CT slice 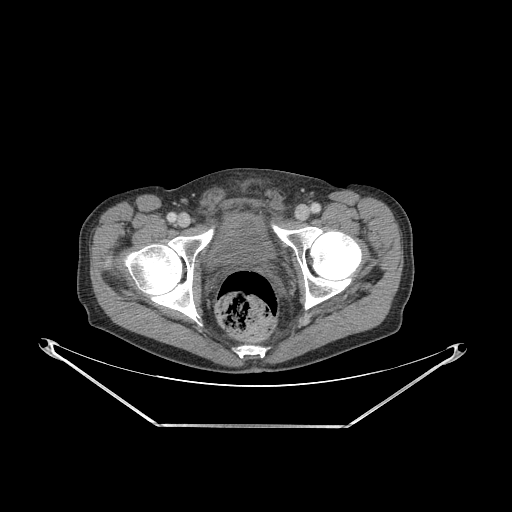

3 bone regions are located at region(125, 229, 213, 321); region(273, 225, 361, 309); region(238, 346, 265, 357).